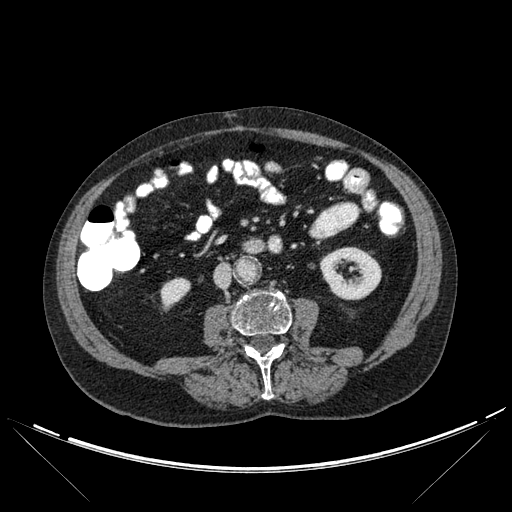 Abdomen, CT slice
bone: 232, 291, 291, 335; 245, 344, 284, 399 | kidney: 161, 278, 189, 306; 320, 247, 380, 299